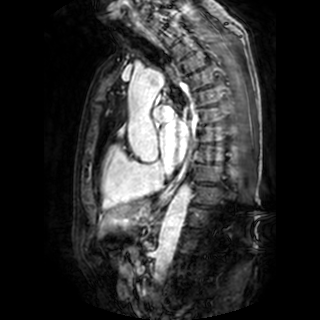 Cardiac. MR image.
The left atrium is at {"x1": 160, "y1": 120, "x2": 188, "y2": 164}.